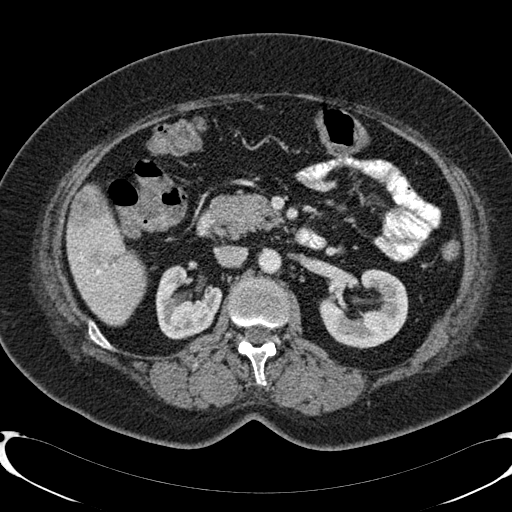 512x512 | CT
The liver appears at [66, 208, 144, 325]. 3 liver lesion regions appear at [91, 250, 102, 266], [70, 186, 107, 226], [107, 252, 124, 266]. 2 kidney regions appear at [155, 265, 221, 338], [306, 260, 407, 347].